Image size 512x512 | Abdomen | CT slice | Slice 332/845 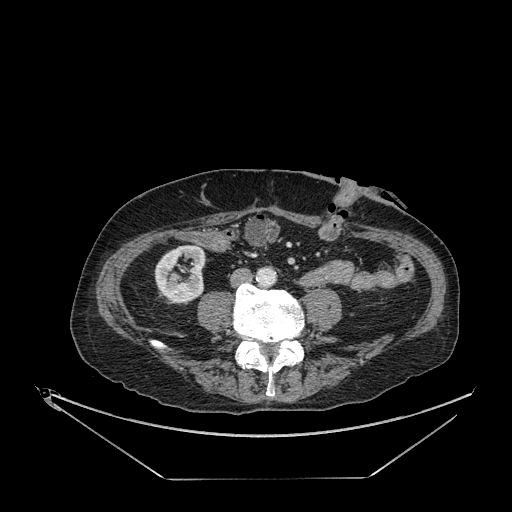
Kidney at {"x1": 155, "y1": 246, "x2": 204, "y2": 302}.